Slice 35/97, Field of view 469x469 mm, Computed tomography
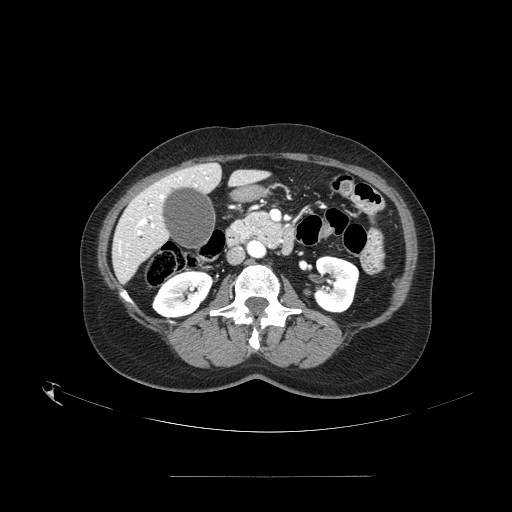 The pancreas is located at 235 213 282 248.